Liver; 512x512 px; Slice 245 of 761; CT image; Field of view 400 mm wide, 0.80 mm slice spacing
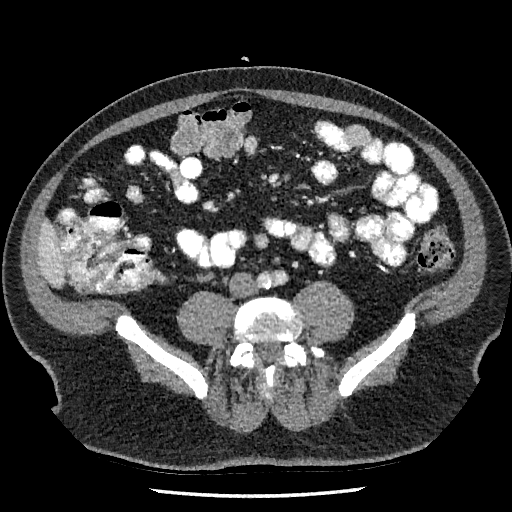

- liver: box=[38, 219, 65, 287]